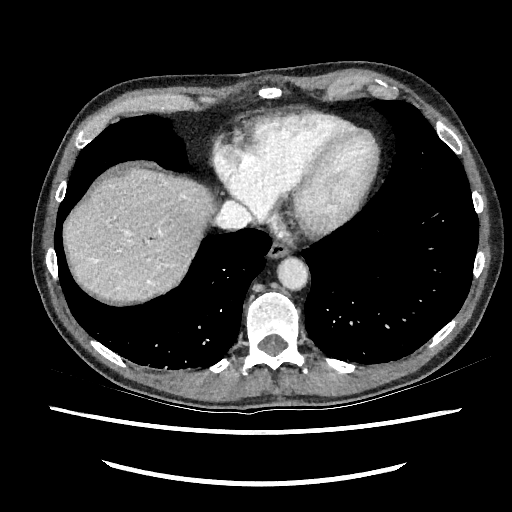 CT; 512x512; Liver
<segmentation>
  <liver>x1=65 y1=168 x2=213 y2=301</liver>
</segmentation>